CT image. Field of view 434x434 mm. Slice 170 of 605. 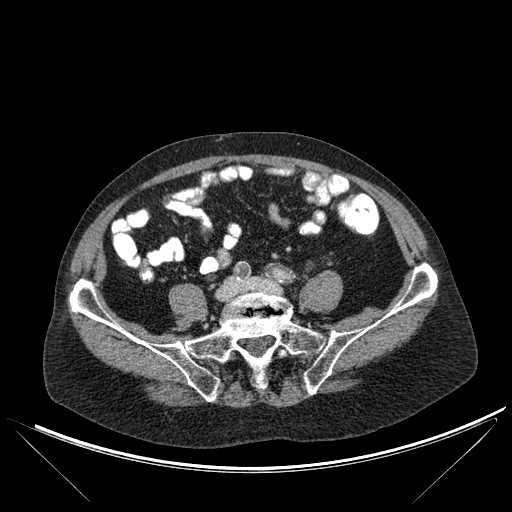
Bone: bounding box 69 263 437 401.